CT

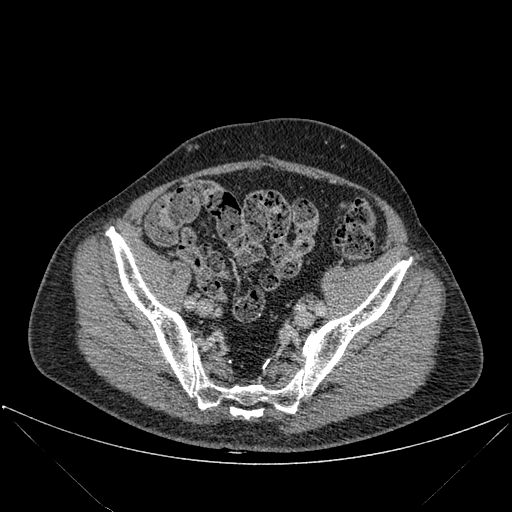 Annotated regions:
- bone: <box>230,407,263,418</box>, <box>106,227,411,413</box>